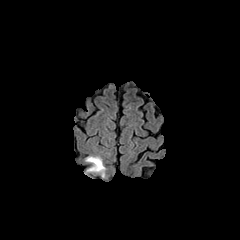
FLAIR magnetic resonance.
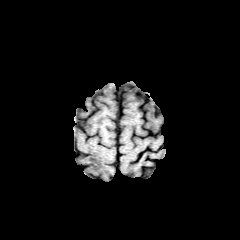
T1-weighted magnetic resonance of the same slice.
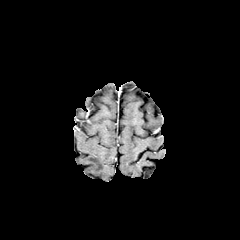
Post-contrast T1-weighted MRI.
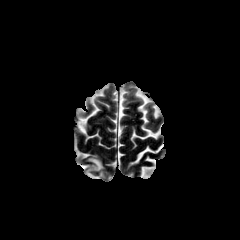
Same slice, T2-weighted MRI.
240x240 px
edema: [x1=84, y1=153, x2=106, y2=178]